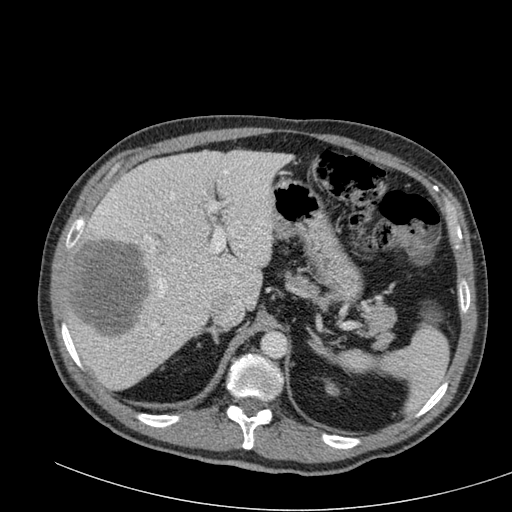
Computed tomography.
liver:
  - [65,151,292,389]
focal_liver_lesion:
  - [65,238,147,335]